Slice 58/155 | Head
FLAIR MR image.
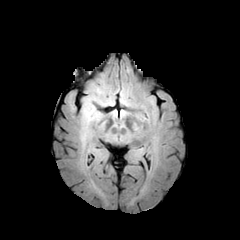
T1-weighted MRI.
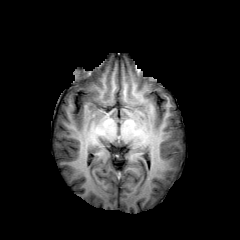
Post-contrast T1-weighted MR.
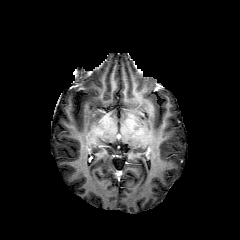
T2-weighted MR image.
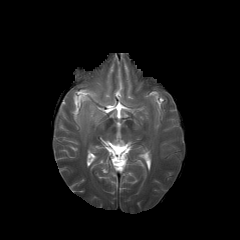
The edema is at 78 88 114 129.